Liver; Slice index 114; CT slice
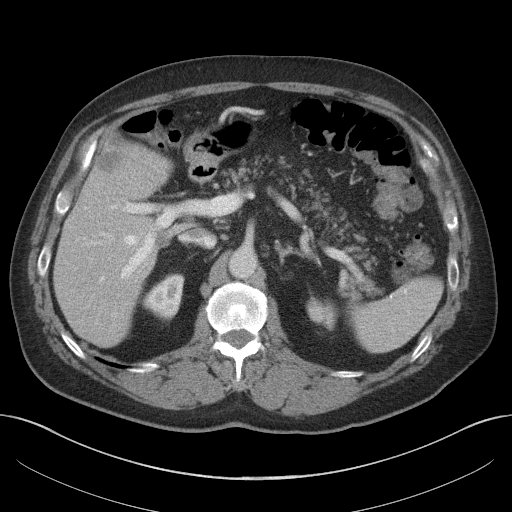

<segmentation>
  <liver>left=55, top=139, right=168, bottom=345</liver>
  <kidney>left=147, top=276, right=182, bottom=315</kidney>
  <focal_liver_lesion>left=97, top=152, right=121, bottom=172; left=156, top=234, right=169, bottom=246</focal_liver_lesion>
</segmentation>